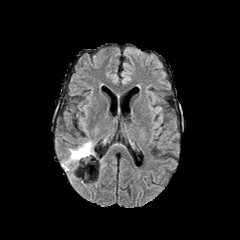
FLAIR magnetic resonance.
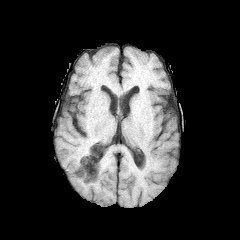
Same slice, T1-weighted MRI.
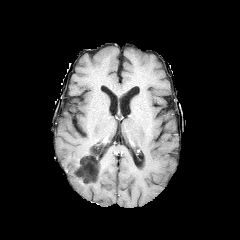
Post-contrast T1-weighted MR.
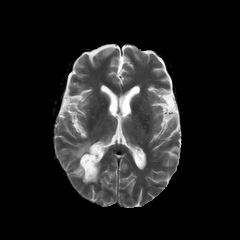
T2-weighted magnetic resonance of the same slice.
Edema: (x1=62, y1=140, x2=96, y2=172).
Non-enhancing tumor core: (x1=77, y1=144, x2=93, y2=163).